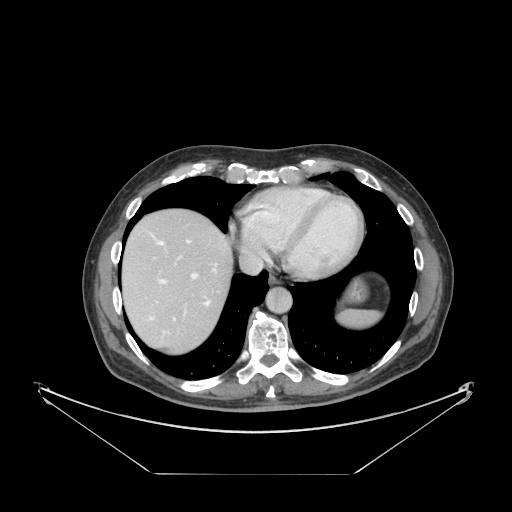

Computed tomography, Abdomen
Spleen: <bbox>337, 310, 382, 329</bbox>.